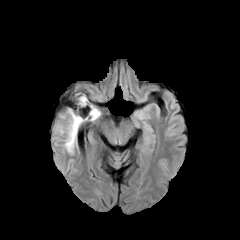
FLAIR magnetic resonance.
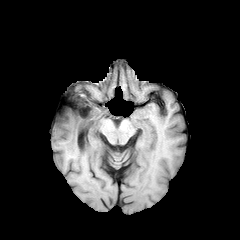
T1-weighted MR image.
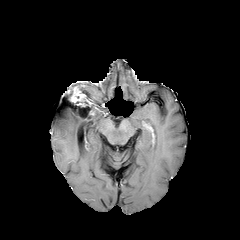
Post-contrast T1-weighted MRI.
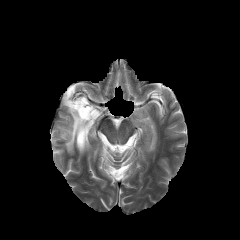
T2-weighted MR of the same slice.
Brain
3 non-enhancing tumor core regions are bounded by rect(69, 91, 79, 105); rect(76, 92, 92, 112); rect(70, 112, 89, 121). The enhancing tumor appears at rect(75, 92, 89, 106). The edema appears at rect(55, 105, 100, 154).